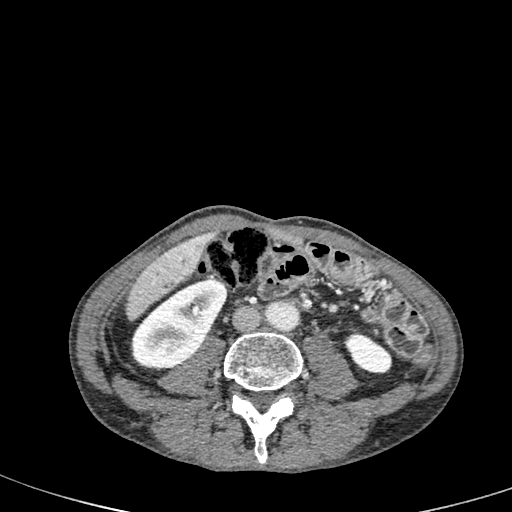
Computed tomography
<segmentation>
  <kidney>left=132, top=280, right=227, bottom=367; left=346, top=335, right=390, bottom=371</kidney>
  <liver>left=125, top=233, right=212, bottom=320</liver>
</segmentation>